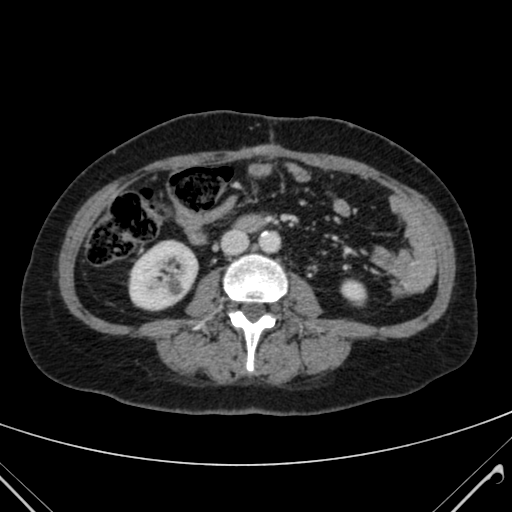 CT slice
kidney:
  - x1=344 y1=283 x2=361 y2=298
  - x1=131 y1=242 x2=196 y2=308